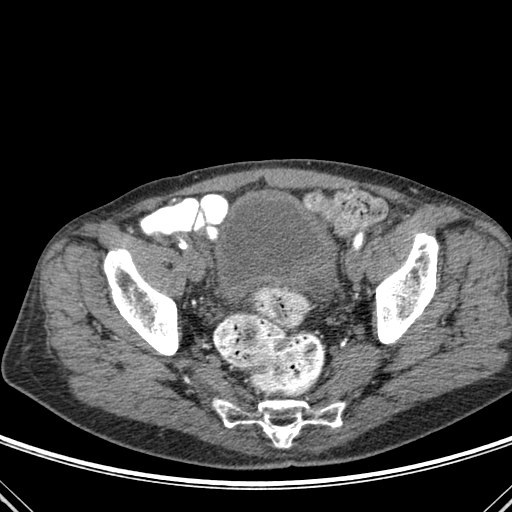
Computed tomography
- urinary bladder: bbox=[207, 195, 341, 303]
- bone: bbox=[213, 399, 344, 447]; bbox=[376, 233, 438, 343]; bbox=[104, 249, 178, 355]